Computed tomography | Liver | Slice 526 of 624 | 512x512 px

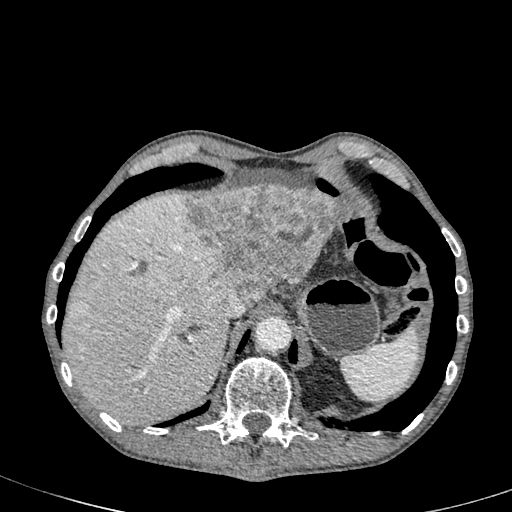 liver:
  - box(334, 198, 350, 222)
  - box(61, 194, 237, 425)
  - box(244, 278, 283, 308)
  - box(285, 274, 302, 282)
liver_lesion:
  - box(185, 184, 341, 306)